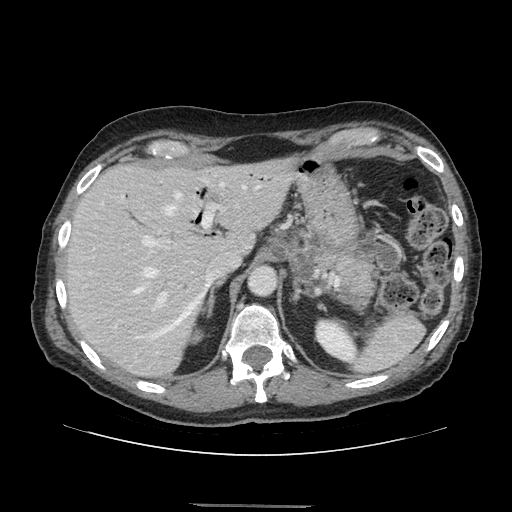 CT. Image size 512x512.
The pancreas is at box(315, 250, 373, 303).